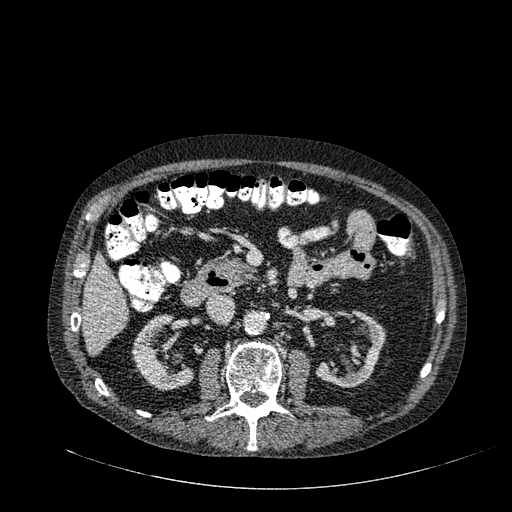
Abdomen; 512x512; Computed tomography
Kidney = 131:314:193:390, 315:310:385:387.
Liver = 83:254:128:354.